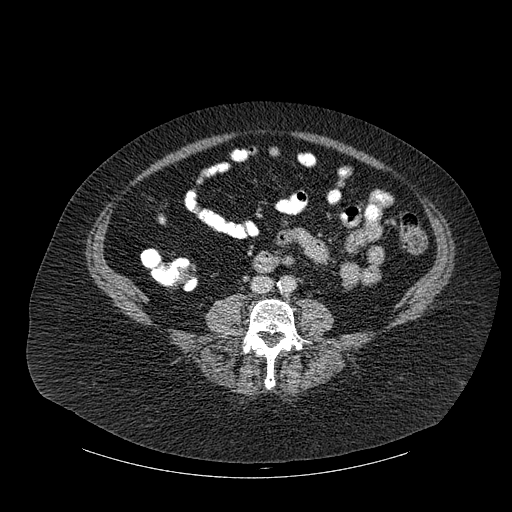 CT slice | 512x512 px
bone: bbox(243, 299, 305, 388)